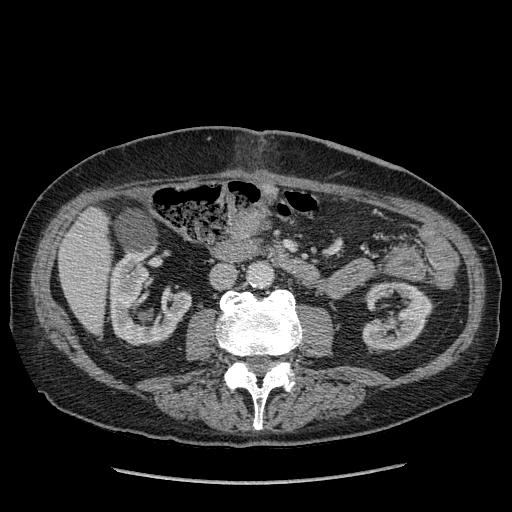 CT
- kidney: l=110, t=253, r=190, b=344; l=363, t=282, r=432, b=349
- liver: l=58, t=207, r=111, b=333